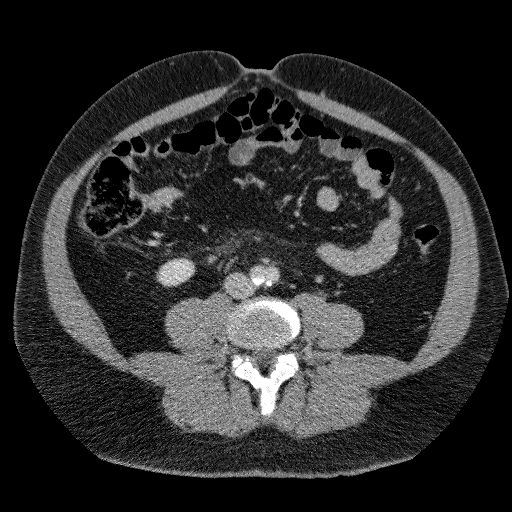 Abdomen. CT scan slice.
<segmentation>
  <kidney>[161,260,193,283]</kidney>
</segmentation>